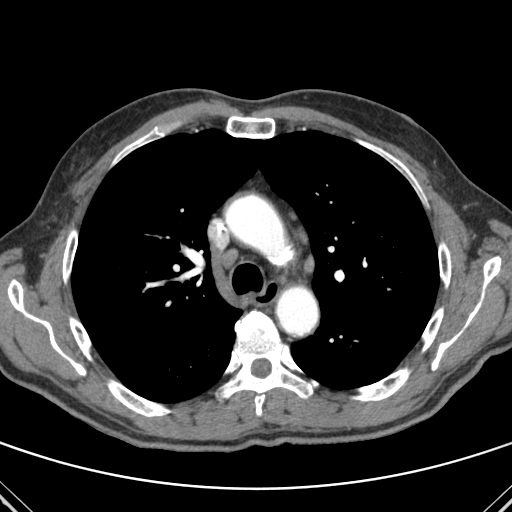 CT scan slice; Chest
Lung: <bbox>71, 129, 439, 402</bbox>.
Bone: <bbox>7, 280, 85, 375</bbox>, <bbox>226, 116, 274, 138</bbox>, <bbox>69, 317, 91, 359</bbox>, <bbox>438, 242, 451, 287</bbox>, <bbox>63, 230, 77, 282</bbox>, <bbox>464, 301, 481, 327</bbox>, <bbox>352, 368, 410, 400</bbox>, <bbox>220, 311, 318, 415</bbox>, <bbox>358, 140, 419, 189</bbox>, <bbox>112, 133, 150, 164</bbox>, <bbox>422, 308, 443, 351</bbox>, <bbox>481, 256, 500, 299</bbox>, <bbox>431, 331, 461, 370</bbox>, <bbox>107, 380, 170, 416</bbox>.